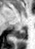

MRI slice. Hippocampus.

{"posterior_hippocampus": ["box(14, 28, 25, 38)"]}